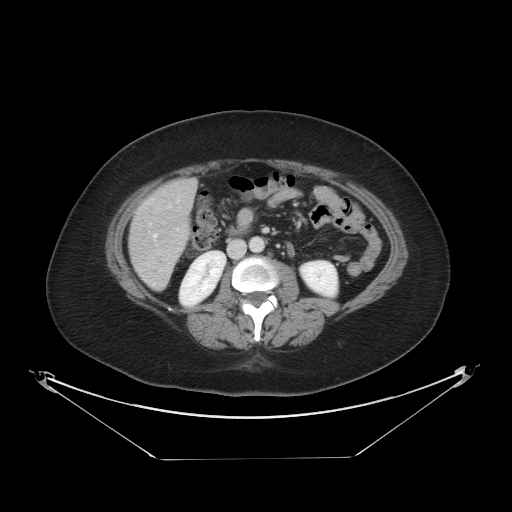

Liver. CT. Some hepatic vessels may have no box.
Hepatic vessel: bounding box 153, 234, 156, 237.